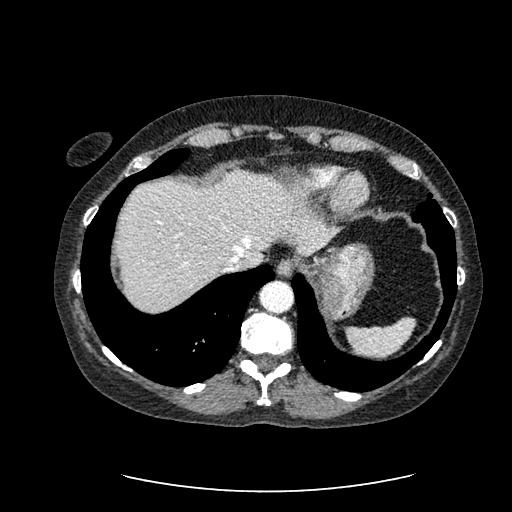

Liver | CT slice | 512x512 px
The liver lies within x1=117 y1=171 x2=343 y2=310.